240x240 px. Head.
FLAIR MR image.
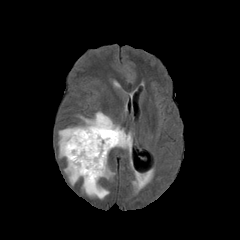
T1-weighted MRI.
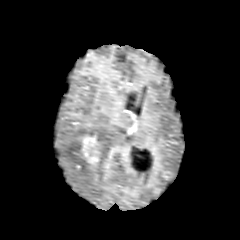
Post-contrast T1-weighted magnetic resonance.
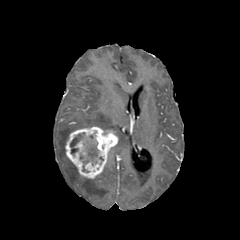
T2-weighted MR.
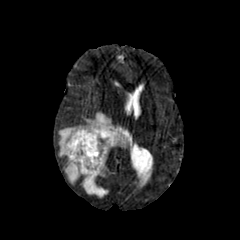
Annotated regions:
* edema: box(100, 166, 114, 178); box(80, 112, 132, 148); box(64, 159, 78, 184); box(82, 178, 108, 198); box(58, 126, 77, 157)
* non-enhancing tumor core: box(70, 137, 78, 153)
* enhancing tumor: box(65, 125, 118, 180)